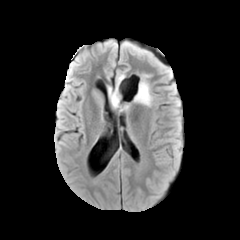
FLAIR MR image.
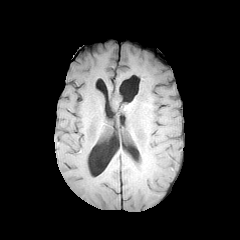
T1-weighted MR image of the same slice.
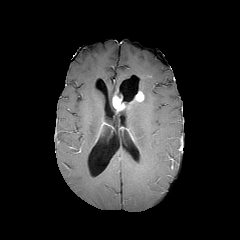
Post-contrast T1-weighted MR image of the same slice.
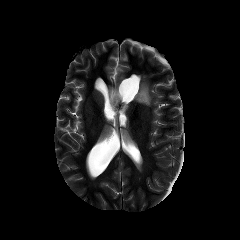
Same slice, T2-weighted magnetic resonance.
Image size 240x240
edema:
  - bbox=[107, 85, 114, 100]
  - bbox=[136, 75, 153, 106]
  - bbox=[115, 72, 124, 93]
enhancing_tumor:
  - bbox=[135, 91, 143, 101]
  - bbox=[112, 89, 125, 111]
non-enhancing_tumor_core:
  - bbox=[110, 88, 118, 112]